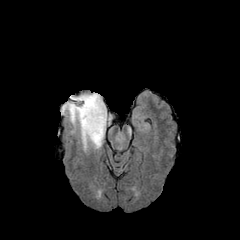
FLAIR MR image.
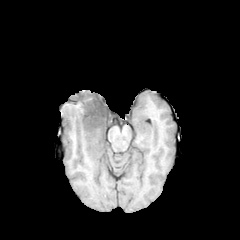
T1-weighted MR of the same slice.
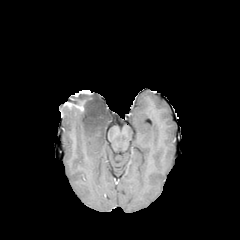
Same slice, post-contrast T1-weighted MRI.
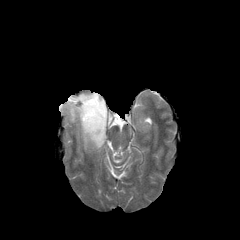
Same slice, T2-weighted MRI.
Head
The enhancing tumor appears at box(66, 101, 83, 110). The edema is bounded by box(64, 107, 111, 149). The non-enhancing tumor core lies within box(70, 92, 105, 125).